CT image; Slice 89 of 142 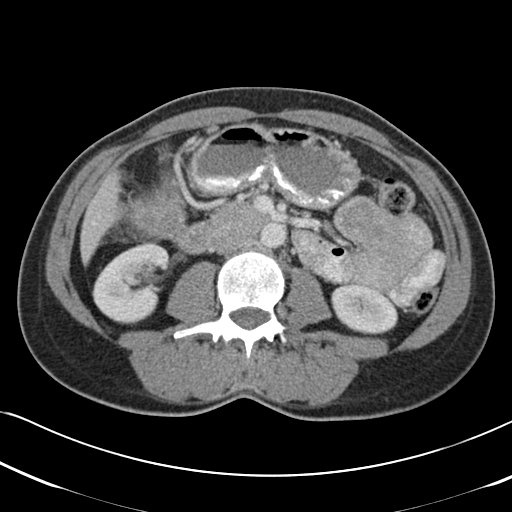
Colon tumor: bounding box box=[131, 192, 185, 239].